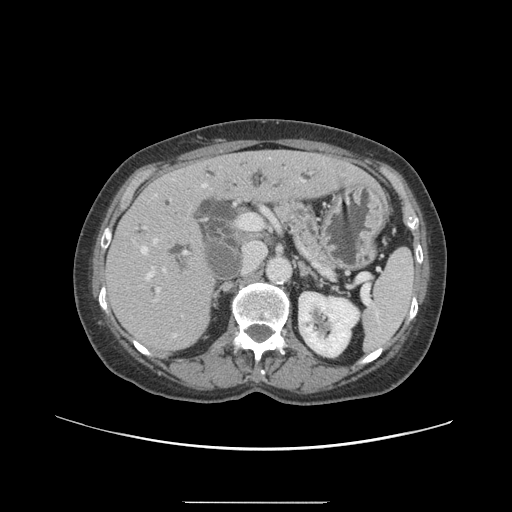
CT scan slice; Abdomen; 512x512

Segmented structures:
* pancreas: <box>275,201,331,266</box>